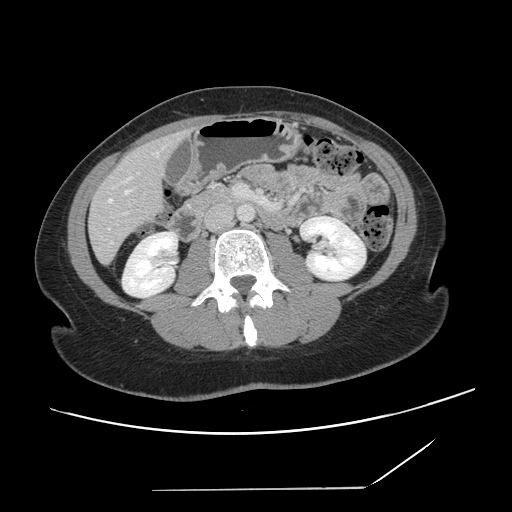
Image size 512x512, CT slice
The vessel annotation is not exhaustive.
Hepatic vessel at bbox=[125, 190, 132, 193]; bbox=[109, 199, 111, 201]; bbox=[156, 152, 158, 156]; bbox=[111, 242, 112, 243]; bbox=[122, 177, 131, 182]; bbox=[124, 212, 127, 214].